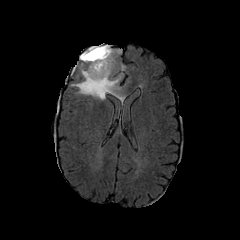
FLAIR MR image.
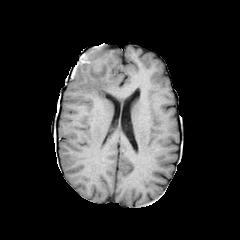
T1-weighted MR image.
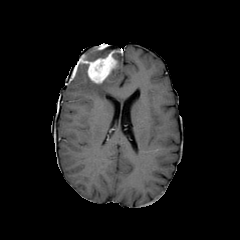
Post-contrast T1-weighted magnetic resonance.
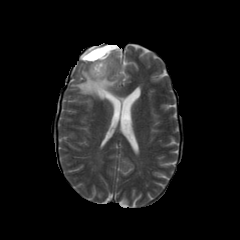
Same slice, T2-weighted magnetic resonance.
Head
<segmentation>
  <non-enhancing_tumor_core>region(84, 45, 119, 61); region(87, 77, 106, 94)</non-enhancing_tumor_core>
  <enhancing_tumor>region(92, 44, 107, 50); region(78, 48, 122, 83)</enhancing_tumor>
  <edema>region(70, 62, 125, 103)</edema>
</segmentation>